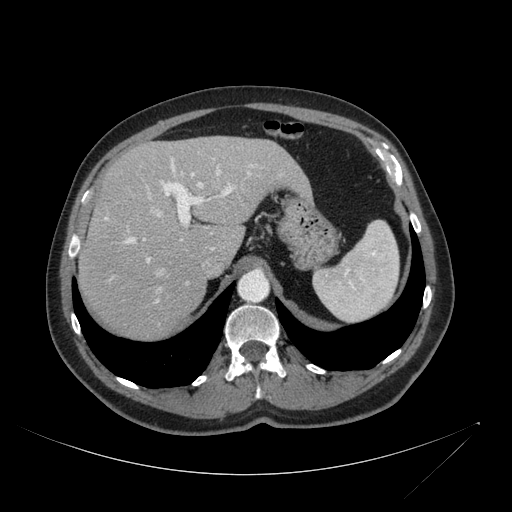 CT slice. 512x512 px.
liver:
  - <box>79,136,311,338</box>